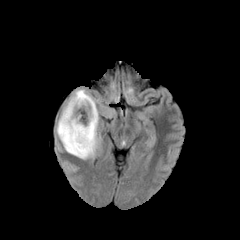
FLAIR magnetic resonance.
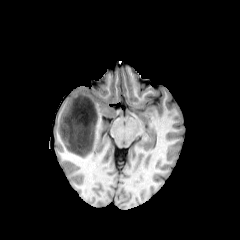
Same slice, T1-weighted MR image.
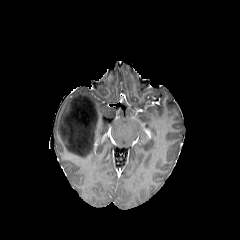
Same slice, post-contrast T1-weighted magnetic resonance.
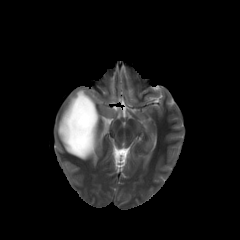
T2-weighted MR image.
{
  "non-enhancing_tumor_core": [
    "[x1=62, y1=95, x2=99, y2=156]"
  ],
  "edema": [
    "[x1=56, y1=88, x2=102, y2=155]",
    "[x1=78, y1=147, x2=96, y2=159]"
  ]
}